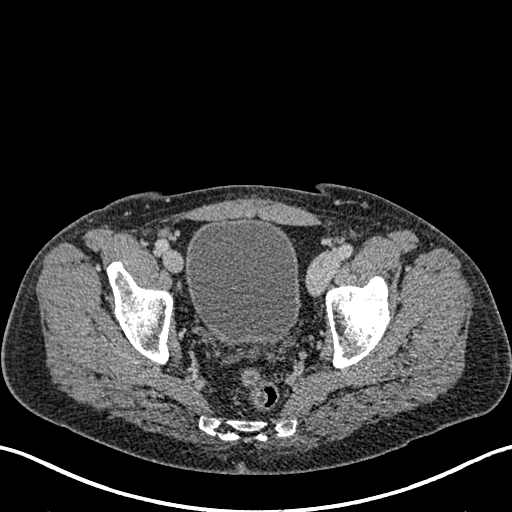
512x512 px; Lower abdomen; CT scan slice

<segmentation>
  <urinary_bladder>rect(185, 216, 300, 345)</urinary_bladder>
</segmentation>